512x512. Slice index 472. CT slice. Abdomen.
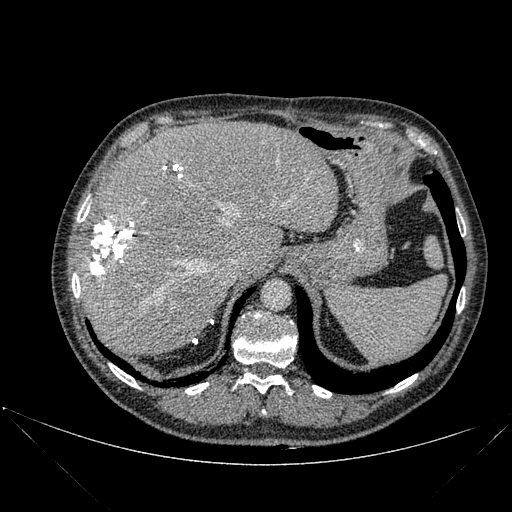 lung:
  - l=296, t=171, r=465, b=394
  - l=231, t=288, r=254, b=324
  - l=178, t=354, r=226, b=386
  - l=88, t=326, r=142, b=378
hepatic_lesion:
  - l=166, t=161, r=176, b=175
liver:
  - l=80, t=121, r=338, b=355
bone:
  - l=233, t=313, r=296, b=367
  - l=312, t=385, r=331, b=398
  - l=390, t=374, r=417, b=392
  - l=235, t=372, r=288, b=393
  - l=109, t=363, r=140, b=388
  - l=458, t=217, r=465, b=233
  - l=185, t=383, r=208, b=394
  - l=72, t=273, r=80, b=297
  - l=77, t=202, r=89, b=221
  - l=456, t=293, r=464, b=312